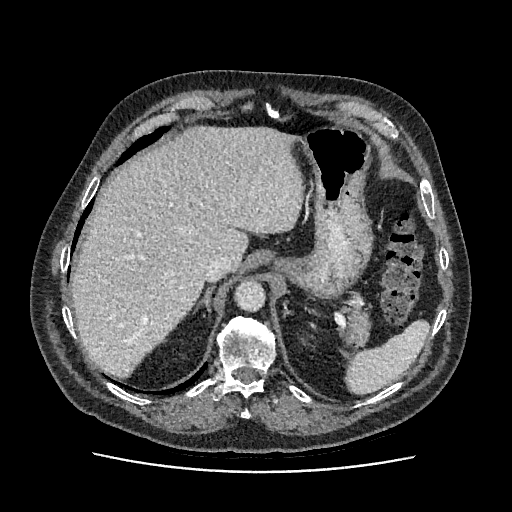 Computed tomography | Liver | 512x512

The liver is located at box(72, 127, 301, 377).